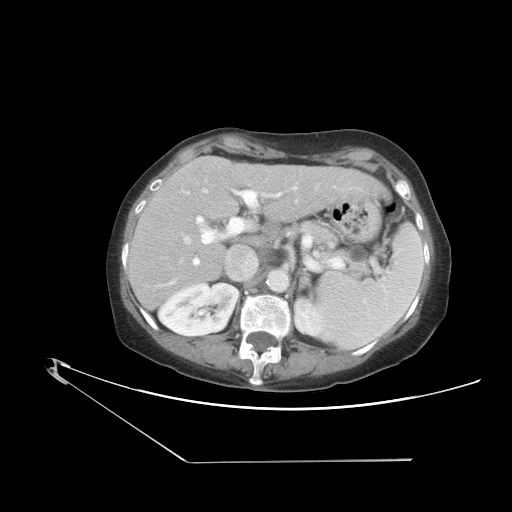

Liver | CT scan slice

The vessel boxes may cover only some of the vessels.
<segmentation>
  <hepatic_vessel>184:237:190:243, 229:217:250:233, 185:192:188:193, 202:188:207:192, 293:187:296:189, 157:279:176:286, 202:231:213:243, 196:216:202:223, 238:191:257:208, 193:258:199:265, 295:200:297:202, 270:192:281:196, 262:192:264:194</hepatic_vessel>
</segmentation>